Slice 245/276 | CT | Image width 343 mm

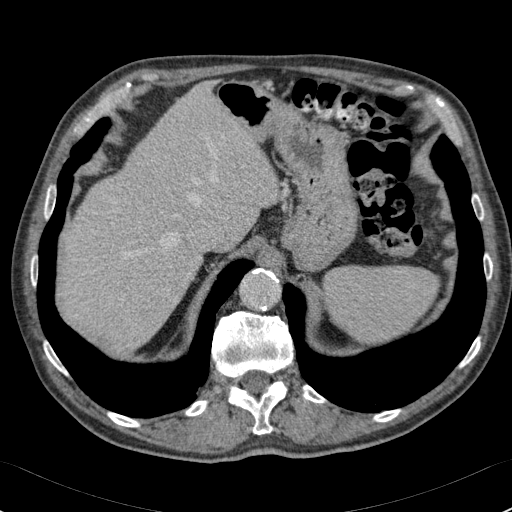

The liver is at l=65, t=82, r=277, b=351.